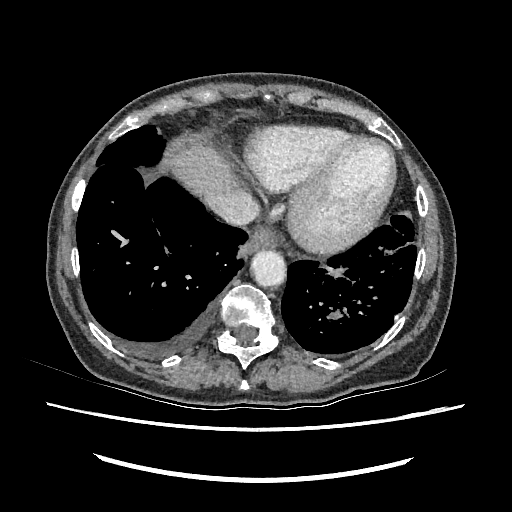

Liver, CT
<segmentation>
  <liver><bbox>173, 146, 237, 195</bbox></liver>
</segmentation>